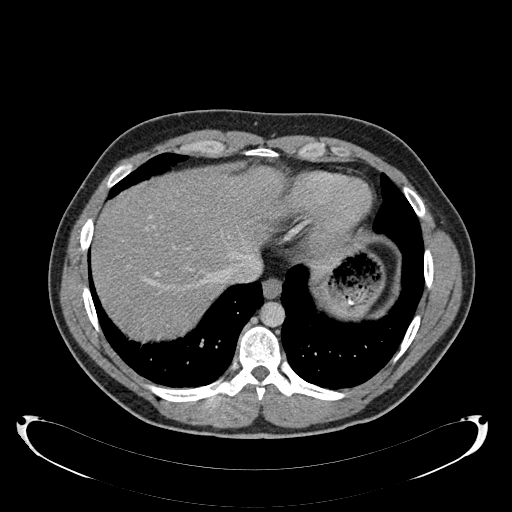
Computed tomography
The liver appears at bbox=[92, 167, 284, 339].